Slice 66 of 81; Computed tomography 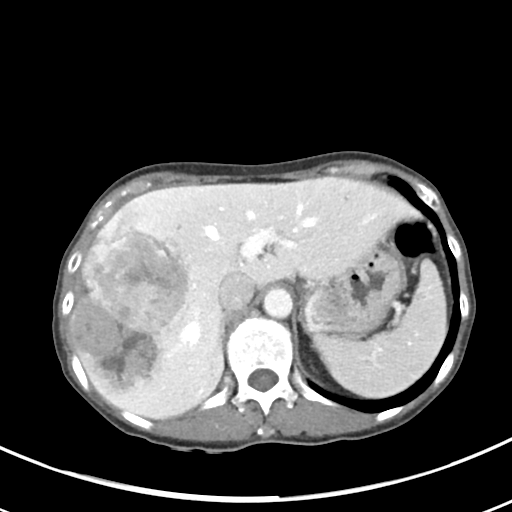 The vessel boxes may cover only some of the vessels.
4 hepatic vessel regions appear at [243, 232, 267, 256], [281, 242, 295, 246], [182, 323, 198, 341], [205, 225, 219, 240]. The liver tumor appears at [70, 205, 193, 399].